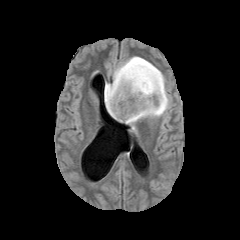
FLAIR MRI.
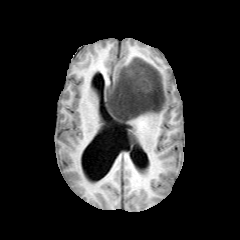
T1-weighted MRI of the same slice.
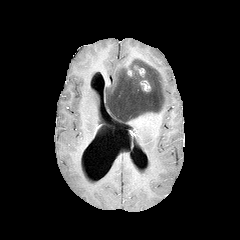
Post-contrast T1-weighted magnetic resonance.
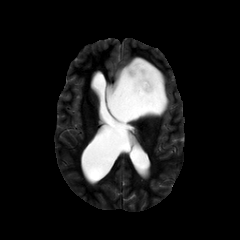
T2-weighted MR image.
Head
Annotated regions:
* edema: 105,55,171,132
* enhancing tumor: 127,68,134,76; 140,80,150,91; 134,66,145,77
* non-enhancing tumor core: 105,59,165,123